FLAIR MRI.
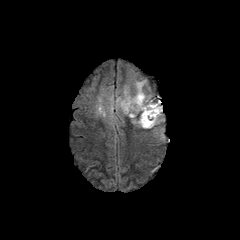
T1-weighted magnetic resonance.
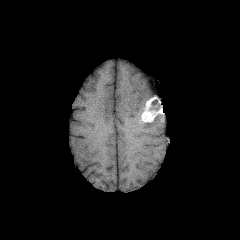
Post-contrast T1-weighted magnetic resonance.
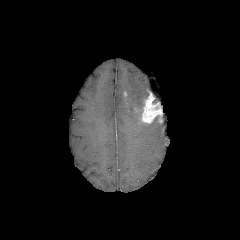
T2-weighted magnetic resonance.
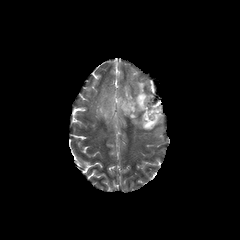
Edema — {"x1": 94, "y1": 78, "x2": 161, "y2": 136}.
Enhancing tumor — {"x1": 141, "y1": 92, "x2": 162, "y2": 124}.